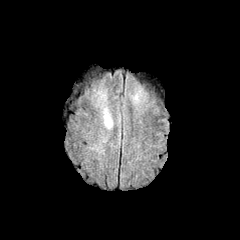
FLAIR magnetic resonance.
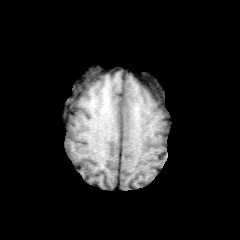
T1-weighted MRI.
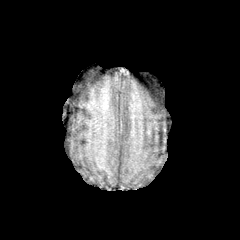
Post-contrast T1-weighted MR of the same slice.
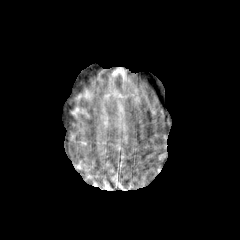
T2-weighted MR.
Brain
<segmentation>
  <edema>104, 114, 112, 128</edema>
</segmentation>